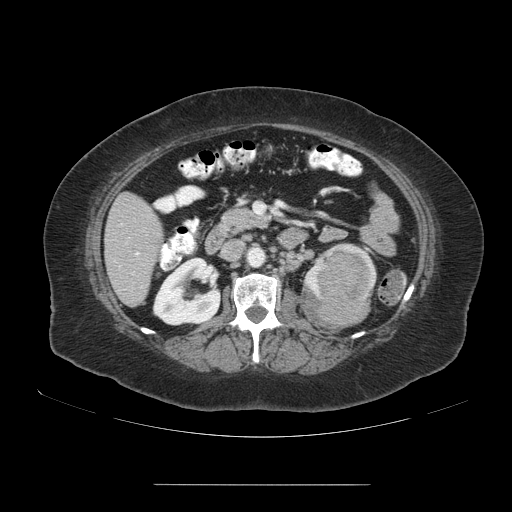
Computed tomography. Image size 512x512. Liver.
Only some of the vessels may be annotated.
{
  "hepatic_vessel": [
    "136, 253, 137, 254"
  ]
}